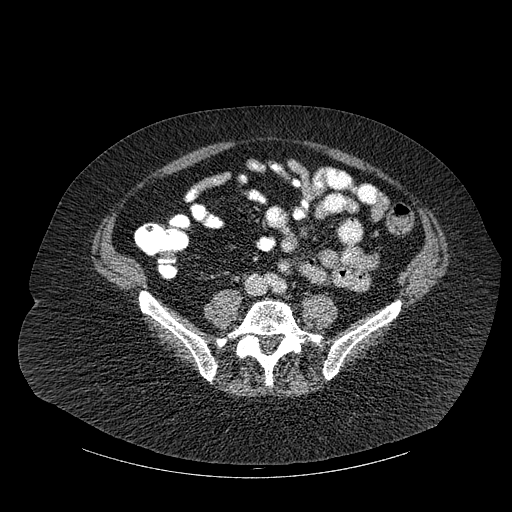
CT slice
Segmented structures:
* bone: bbox(139, 291, 216, 381); bbox(217, 301, 321, 385); bbox(323, 300, 401, 379)